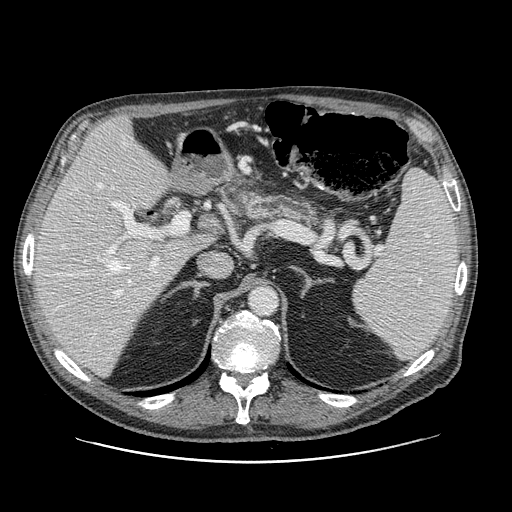 Computed tomography. Abdomen.

The pancreas lies within region(244, 196, 317, 224).